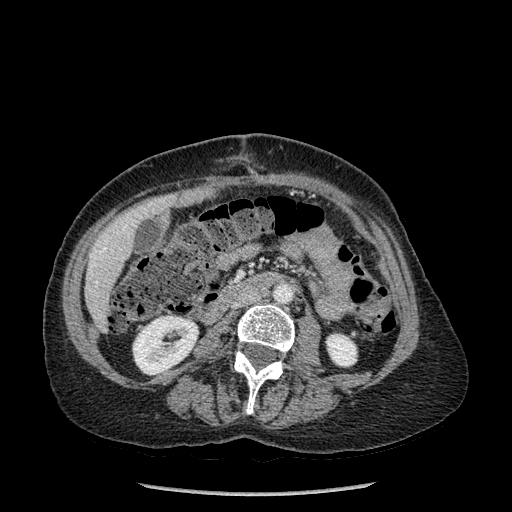 CT
Bone at x1=237, y1=303, x2=294, y2=354; x1=234, y1=350, x2=286, y2=414.
Liver at x1=157, y1=195, x2=172, y2=206; x1=85, y1=201, x2=163, y2=332.
Kidney at x1=133, y1=316, x2=198, y2=374; x1=326, y1=335, x2=356, y2=365.